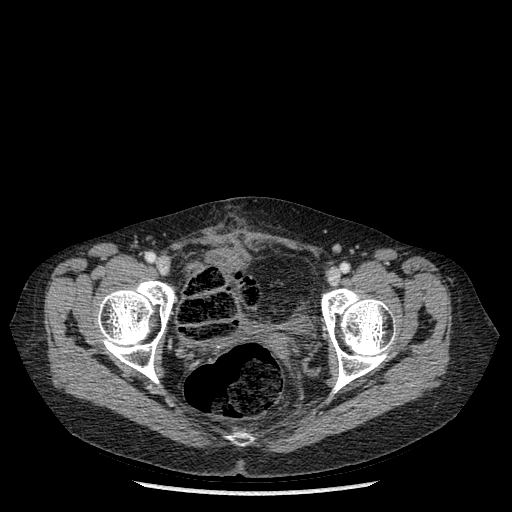
Computed tomography.
Bone = box(96, 279, 175, 383); box(226, 432, 253, 445); box(321, 288, 394, 393).